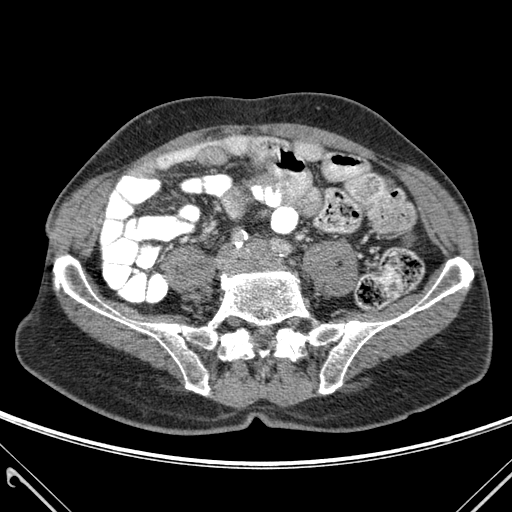
CT image, 512x512 px
<segmentation>
  <bone>53,255,308,394; 274,257,473,393; 220,328,254,360</bone>
</segmentation>